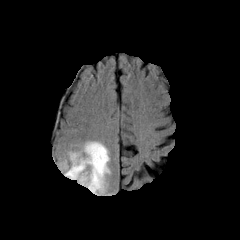
FLAIR magnetic resonance.
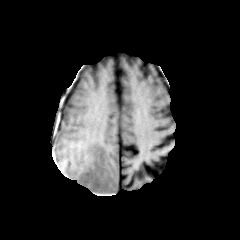
T1-weighted magnetic resonance.
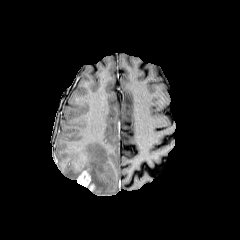
Post-contrast T1-weighted MR.
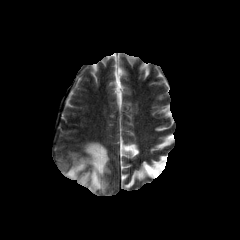
T2-weighted MR image.
• edema: left=65, top=141, right=110, bottom=192
• enhancing tumor: left=77, top=171, right=90, bottom=186